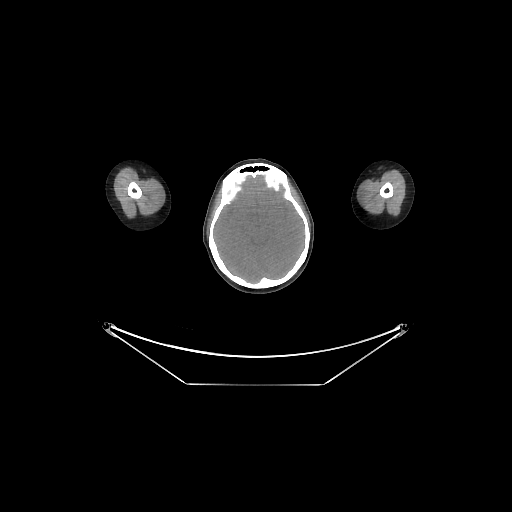
Brain. CT scan slice. 512x512 px.

The brain is at x1=213 y1=175 x2=304 y2=282.